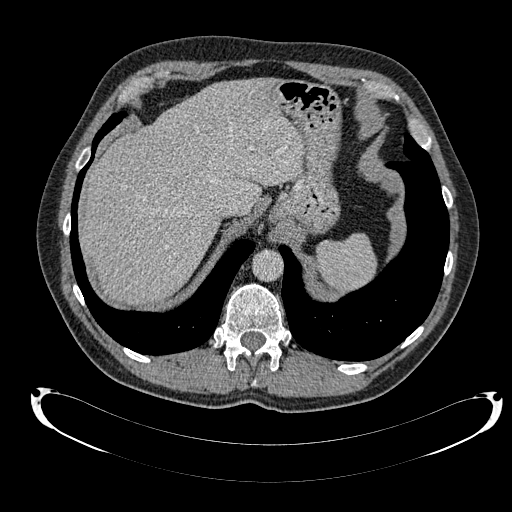 CT | Image size 512x512
Liver: 84, 78, 303, 304.